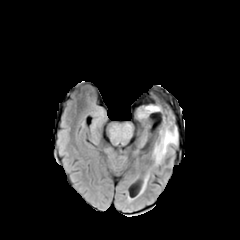
FLAIR magnetic resonance.
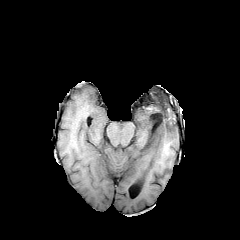
Same slice, T1-weighted magnetic resonance.
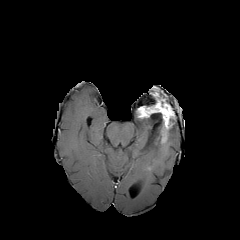
Post-contrast T1-weighted MR image of the same slice.
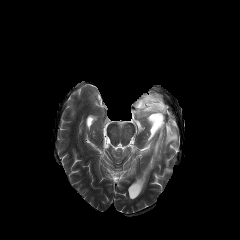
T2-weighted MR image.
Image size 240x240. Brain.
Edema = (x1=140, y1=174, x2=149, y2=193), (x1=150, y1=126, x2=178, y2=165).
Non-enhancing tumor core = (x1=163, y1=102, x2=173, y2=114).
Enhancing tumor = (x1=137, y1=98, x2=172, y2=141).